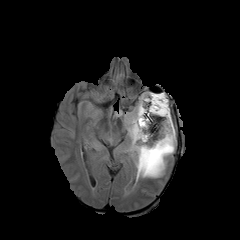
FLAIR MR.
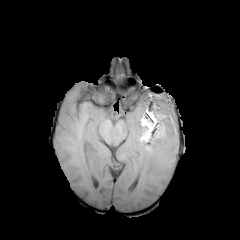
Same slice, T1-weighted MRI.
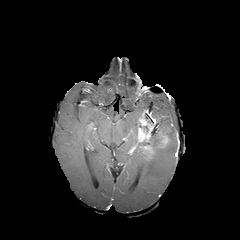
Post-contrast T1-weighted MRI.
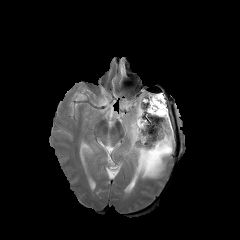
T2-weighted MR of the same slice.
Findings:
- non-enhancing tumor core: l=138, t=108, r=155, b=146
- enhancing tumor: l=144, t=148, r=153, b=157; l=137, t=127, r=149, b=141
- edema: l=117, t=91, r=175, b=180